CT scan slice, Pelvis, Image width 700 mm, Slice 286/540

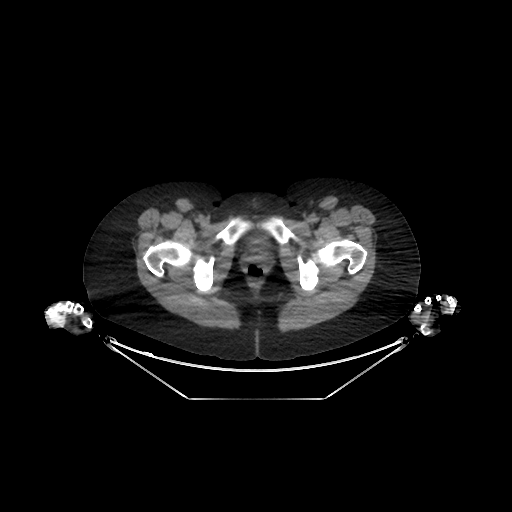 Urinary bladder: bounding box x1=242, y1=229, x2=275, y2=262.